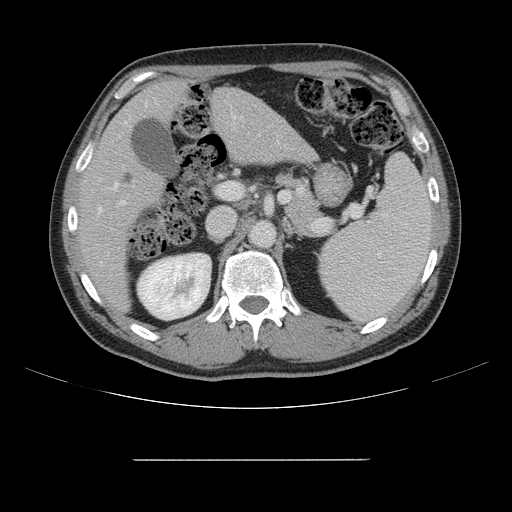 CT, Abdomen
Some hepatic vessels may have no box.
Hepatic vessel = 98:207:101:215, 232:113:235:120, 120:200:124:204, 108:188:111:189, 125:121:127:123, 113:182:118:189.
Liver tumor = 120:170:134:186.